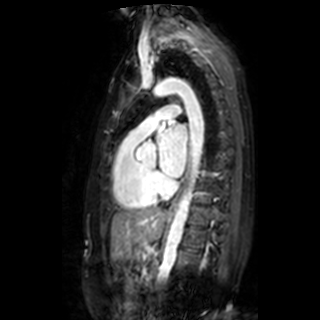 Heart, MR

<segmentation>
  <left_atrium>(left=157, top=125, right=186, bottom=176)</left_atrium>
</segmentation>